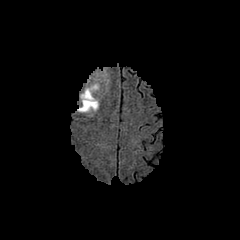
FLAIR MR image.
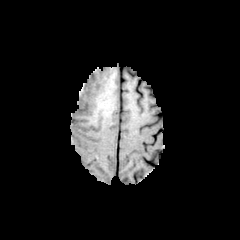
T1-weighted magnetic resonance of the same slice.
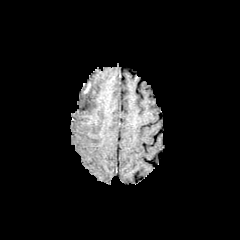
Post-contrast T1-weighted MRI of the same slice.
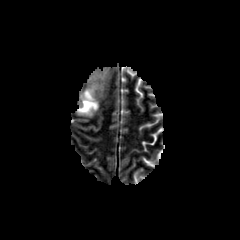
Same slice, T2-weighted MRI.
240x240 px
Edema: left=77, top=83, right=99, bottom=115.